Image size 512x512, Abdomen, Slice 54 of 95, Computed tomography 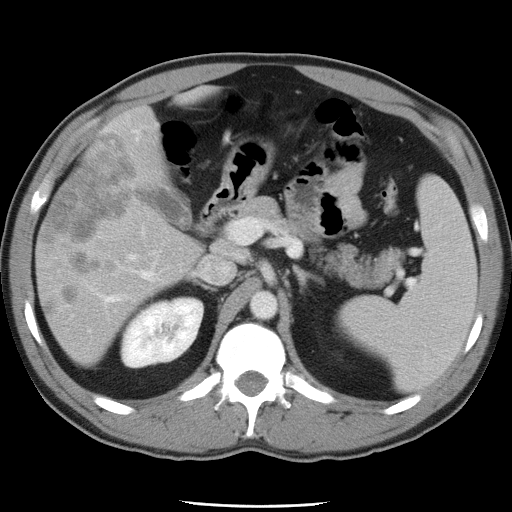 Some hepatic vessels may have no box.
Hepatic vessel: x1=105 y1=297 x2=115 y2=301, x1=233 y1=219 x2=255 y2=242, x1=129 y1=256 x2=133 y2=258, x1=140 y1=271 x2=150 y2=278.